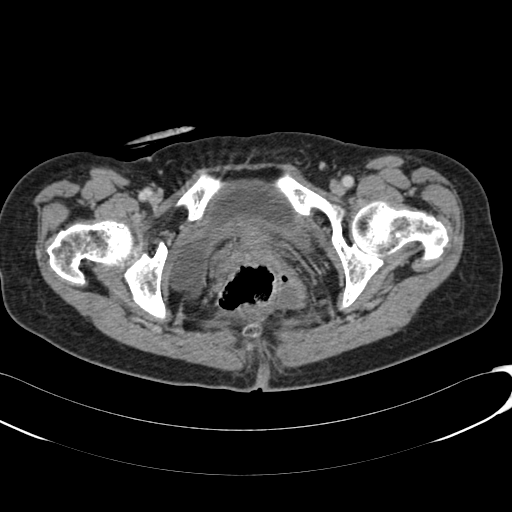
Lower abdomen | CT

{
  "urinary_bladder": [
    "<bbox>168, 178, 306, 299</bbox>"
  ]
}